Computed tomography, Slice 11 of 574, Field of view 411x411 mm 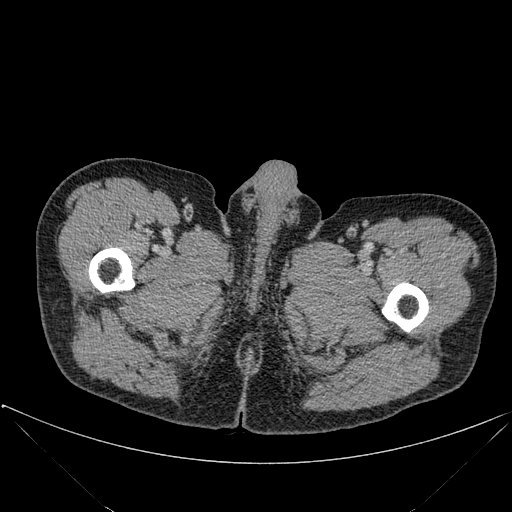
Bone at bbox=[382, 283, 428, 331]; bbox=[89, 248, 134, 292].